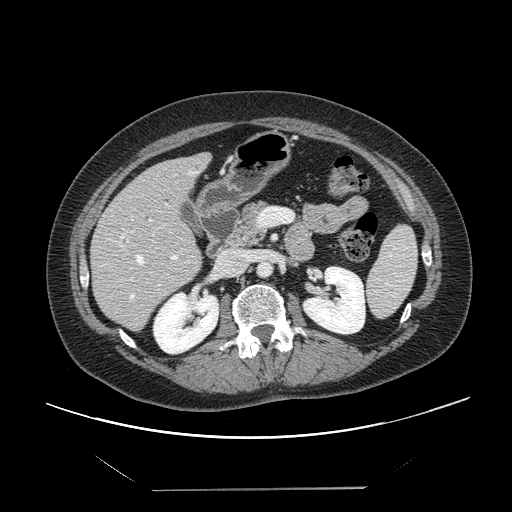 512x512 px | CT

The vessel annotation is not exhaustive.
Hepatic vessel: bounding box x1=170 y1=252 x2=180 y2=260, x1=128 y1=277 x2=133 y2=280, x1=137 y1=290 x2=138 y2=291, x1=158 y1=283 x2=160 y2=286, x1=210 y1=250 x2=244 y2=278, x1=135 y1=254 x2=145 y2=265, x1=129 y1=293 x2=135 y2=300, x1=131 y1=216 x2=132 y2=219, x1=116 y1=230 x2=133 y2=250, x1=149 y1=219 x2=152 y2=221, x1=165 y1=204 x2=168 y2=206, x1=107 y1=238 x2=110 y2=239.